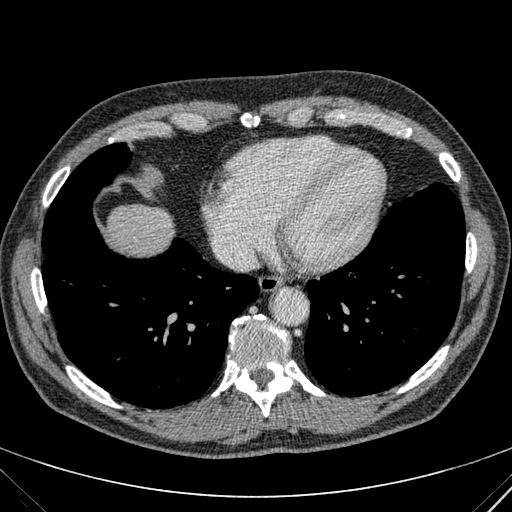

CT | 512x512

liver:
  - box(107, 206, 172, 255)